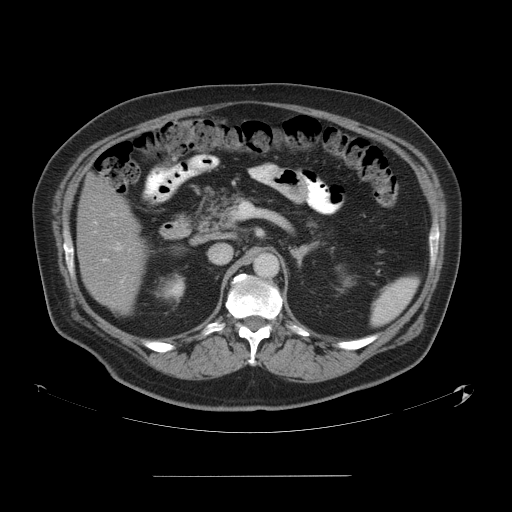 CT image | 512x512 px
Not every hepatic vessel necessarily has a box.
Hepatic vessel: bounding box x1=94, y1=222, x2=96, y2=223; x1=115, y1=243, x2=120, y2=249; x1=103, y1=259, x2=108, y2=260; x1=121, y1=280, x2=123, y2=281.